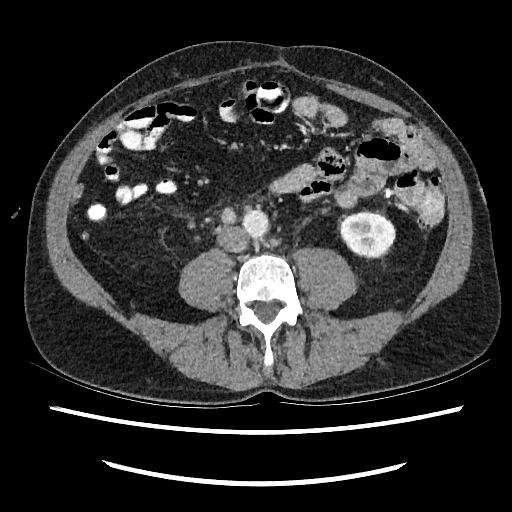 Computed tomography. Abdomen.

kidney: region(341, 213, 394, 256)